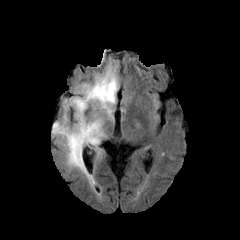
FLAIR MR image.
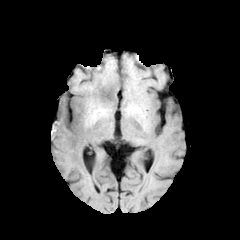
Same slice, T1-weighted magnetic resonance.
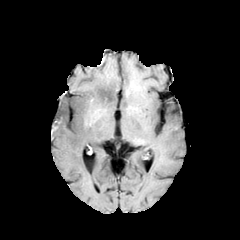
Same slice, post-contrast T1-weighted MR.
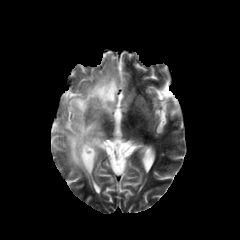
T2-weighted MR.
<segmentation>
  <edema>52 60 119 183</edema>
</segmentation>